Abdomen; Field of view 472 mm wide, 1.50 mm slice spacing; CT image

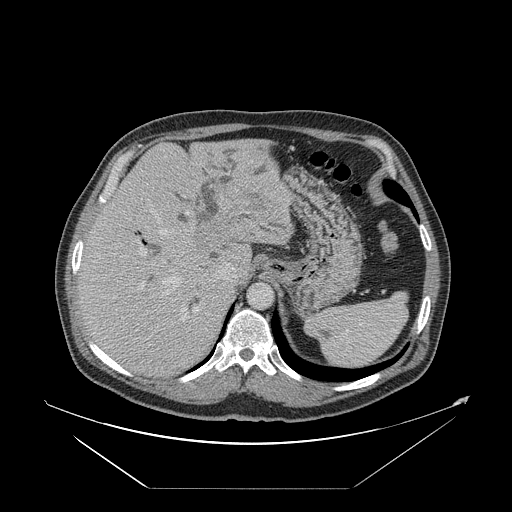

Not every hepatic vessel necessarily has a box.
Liver tumor — box=[192, 190, 263, 244].
Hepatic vessel — box=[226, 171, 233, 175]; box=[162, 276, 182, 296]; box=[193, 300, 203, 311]; box=[153, 210, 158, 220]; box=[138, 283, 144, 289]; box=[191, 213, 194, 213]; box=[185, 212, 190, 215]; box=[200, 206, 202, 210]; box=[181, 306, 187, 320]; box=[137, 239, 150, 256]; box=[155, 228, 174, 234]; box=[211, 262, 236, 281].